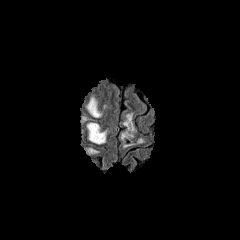
FLAIR MR image.
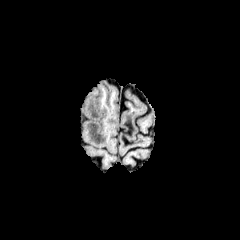
T1-weighted magnetic resonance.
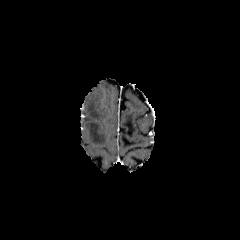
Post-contrast T1-weighted magnetic resonance of the same slice.
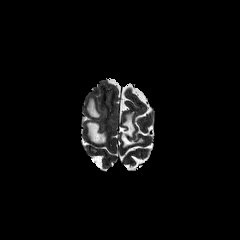
Same slice, T2-weighted magnetic resonance.
Brain; 240x240
3 edema regions are bounded by 84 148 97 154, 87 98 100 117, 87 122 106 144.